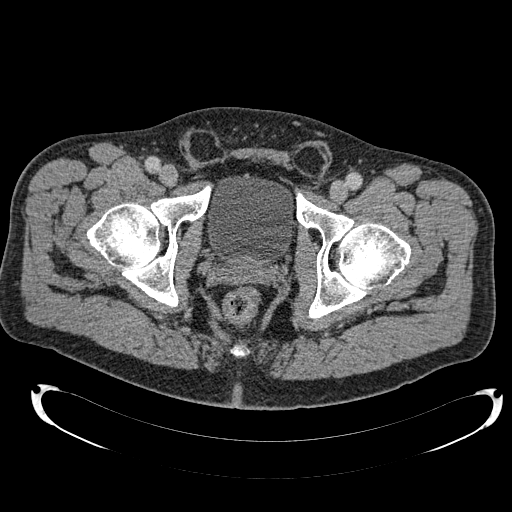 Lower abdomen. CT slice. - urinary bladder: left=207, top=174, right=293, bottom=268